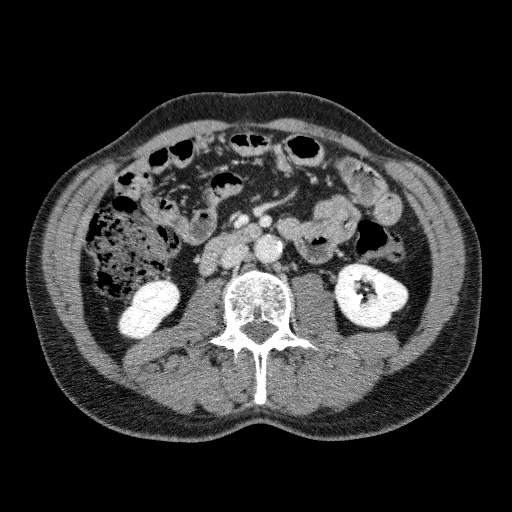
Abdomen, CT image
2 kidney regions appear at rect(335, 264, 406, 326); rect(120, 281, 178, 337).